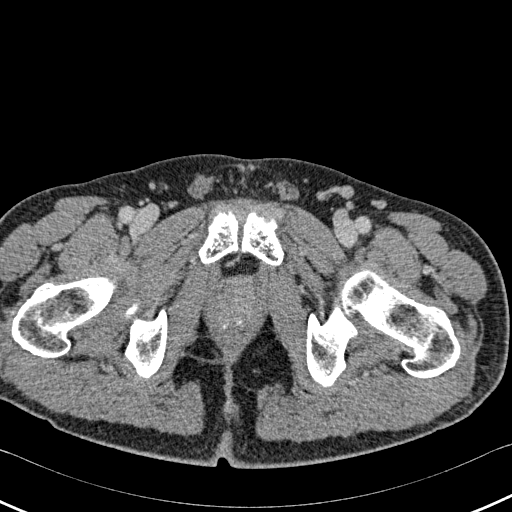

Computed tomography
4 bone regions are bounded by (0,277,113,357), (125,305,166,377), (306,271,459,386), (198,212,283,265).